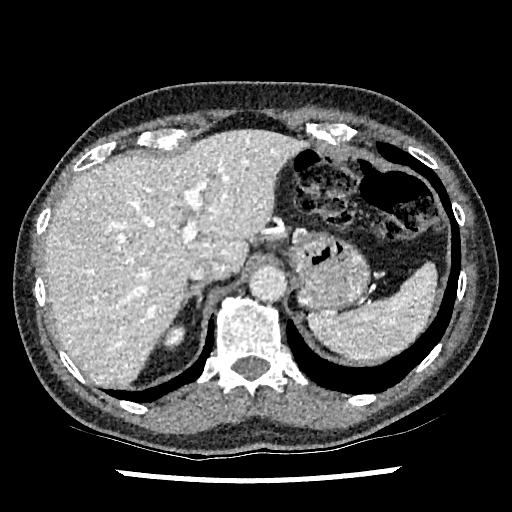
Computed tomography; Liver
Kidney: bounding box region(168, 330, 181, 343).
Liver: bounding box region(44, 129, 307, 385).